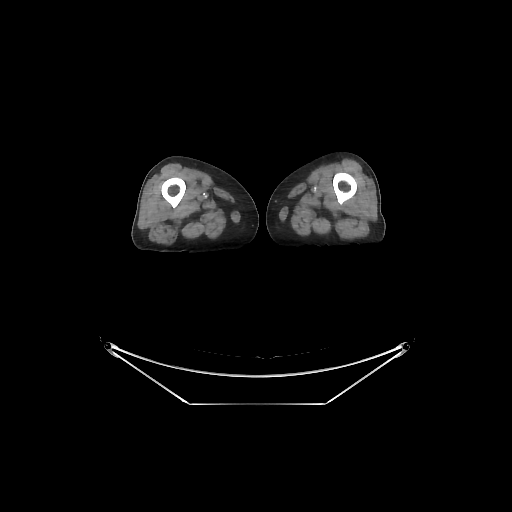
CT image
Bone: [161, 177, 185, 207], [333, 172, 356, 204].